Slice index 149; CT

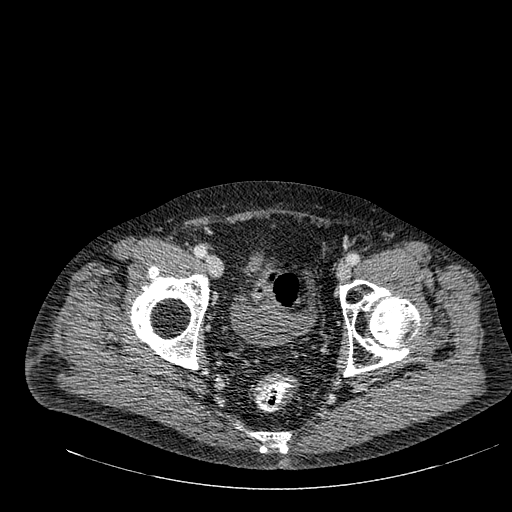
Urinary bladder: [230,252,317,347].